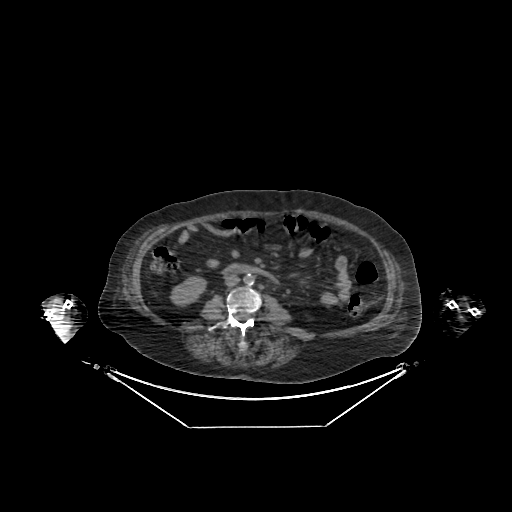 Abdomen, CT image
{
  "kidney": [
    "169:276:206:306"
  ]
}